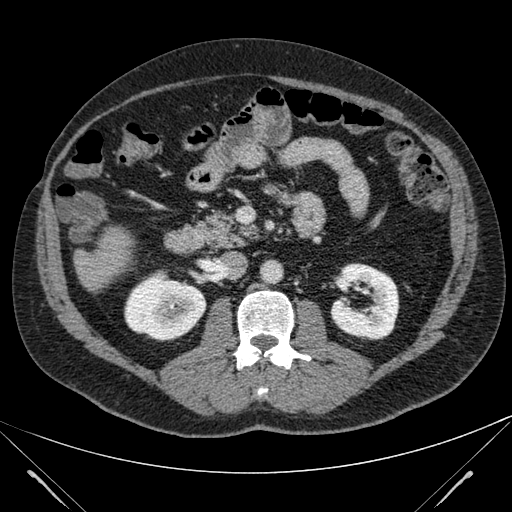 CT slice.

Kidney — 125,273,205,339; 331,264,397,338.
Liver — 74,227,132,290.